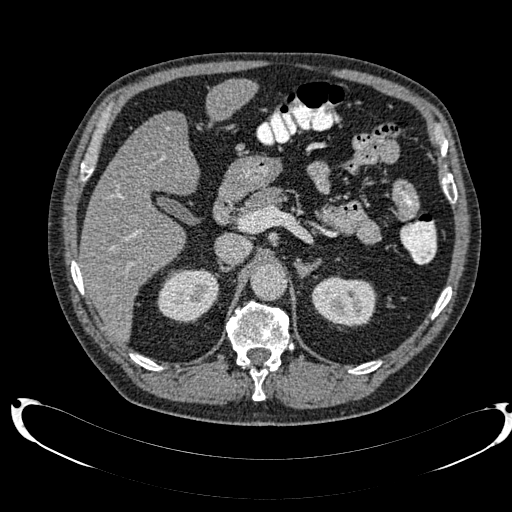
Computed tomography
* liver: x1=207 y1=79 x2=257 y2=120, x1=80 y1=117 x2=199 y2=342
* focal liver lesion: x1=149 y1=113 x2=184 y2=140
* kidney: x1=157 y1=269 x2=218 y2=321, x1=312 y1=277 x2=375 y2=325